CT slice | Slice index 383 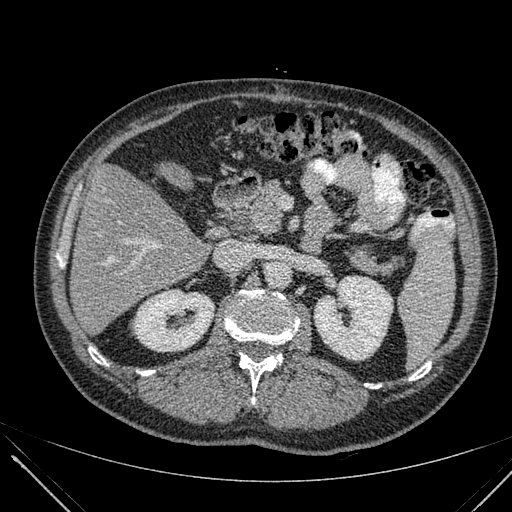
Liver — region(70, 164, 211, 330); region(153, 161, 193, 190).
Kidney — region(314, 276, 392, 359); region(134, 290, 213, 351).